CT scan slice. Field of view 339 mm wide, 0.80 mm slice spacing.

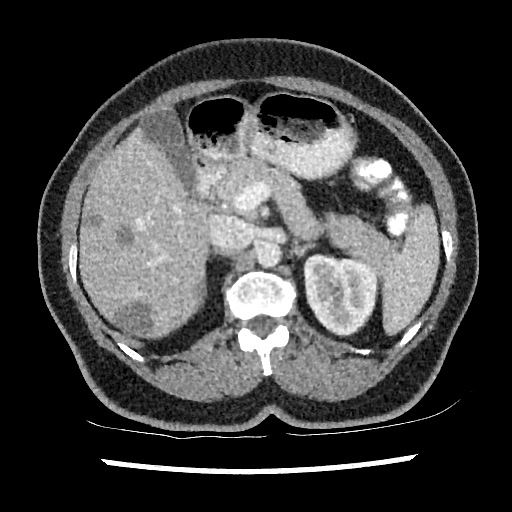
The kidney lies within (305, 256, 376, 334). 4 liver lesion regions appear at (114, 303, 152, 336), (196, 281, 204, 299), (117, 228, 132, 245), (83, 214, 99, 228). The liver is at (79, 129, 209, 337).